CT scan slice

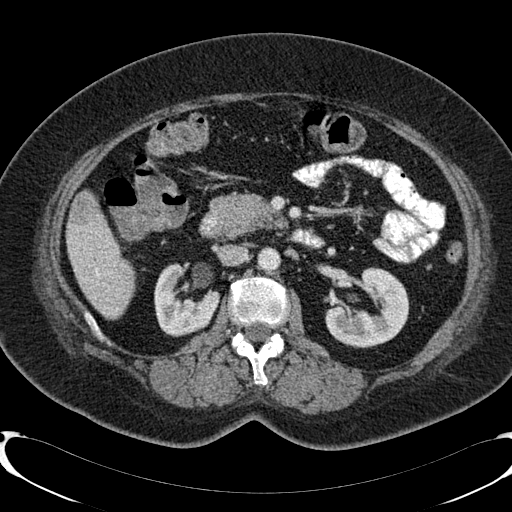
{
  "liver": [
    "rect(66, 212, 133, 317)"
  ],
  "kidney": [
    "rect(155, 262, 221, 335)",
    "rect(321, 266, 408, 346)"
  ],
  "liver_lesion": [
    "rect(69, 192, 99, 224)"
  ]
}